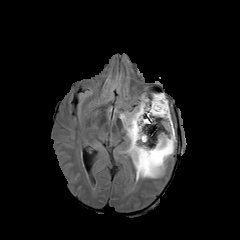
FLAIR MRI.
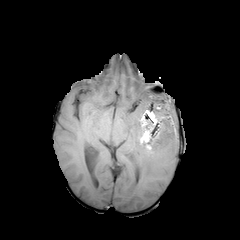
T1-weighted MR image.
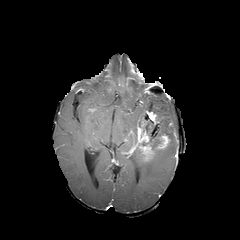
Post-contrast T1-weighted MRI of the same slice.
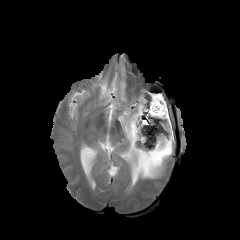
T2-weighted magnetic resonance.
Brain; 240x240 px
edema:
  - x1=117 y1=92 x2=175 y2=182
  - x1=100 y1=84 x2=113 y2=104
enhancing_tumor:
  - x1=137 y1=127 x2=146 y2=140
  - x1=141 y1=147 x2=153 y2=161
  - x1=158 y1=136 x2=169 y2=148
non-enhancing_tumor_core:
  - x1=133 y1=110 x2=159 y2=155